Slice 114 of 155 | Image size 240x240 | Head
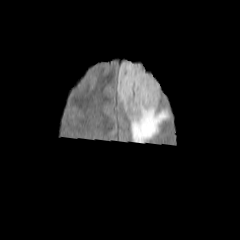
FLAIR MR image.
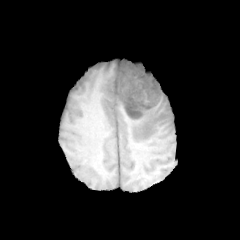
Same slice, T1-weighted magnetic resonance.
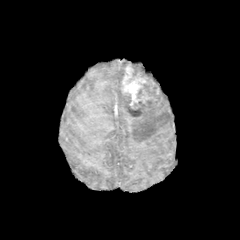
Post-contrast T1-weighted MR.
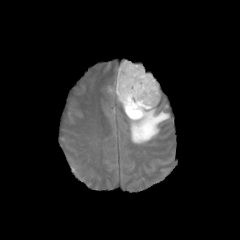
T2-weighted MRI of the same slice.
The edema lies within (107, 60, 169, 143). The non-enhancing tumor core is located at (125, 70, 159, 116). The enhancing tumor lies within (120, 63, 154, 108).